FLAIR MRI.
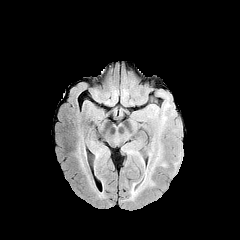
T1-weighted MR image.
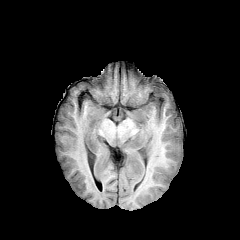
Post-contrast T1-weighted MRI.
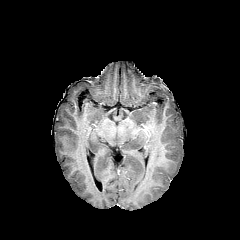
T2-weighted MR.
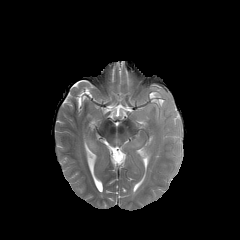
Brain
The edema is at {"x1": 93, "y1": 145, "x2": 103, "y2": 165}.